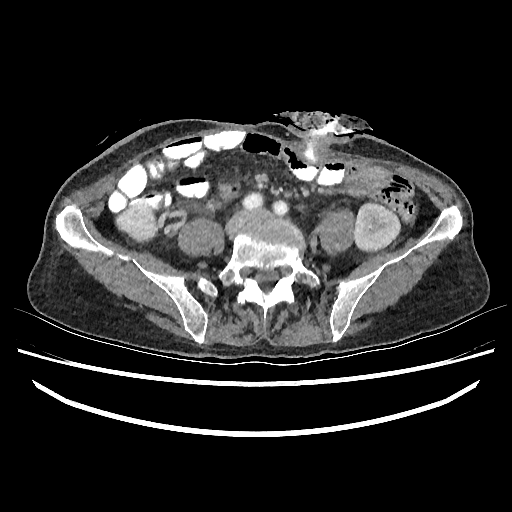
CT image; Abdomen

Segmented structures:
* kidney: x1=117, y1=212, x2=157, y2=239; x1=354, y1=204, x2=400, y2=249; x1=386, y1=257, x2=397, y2=264